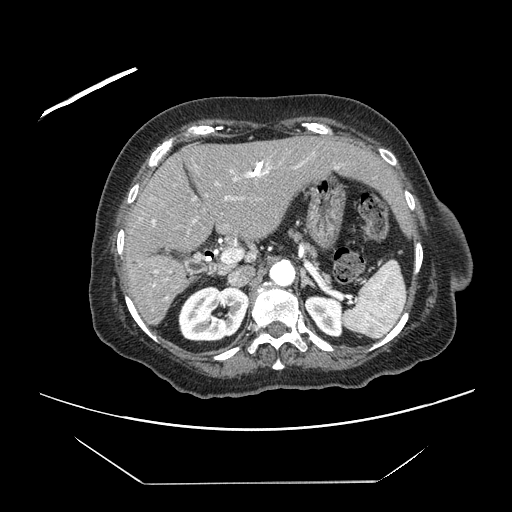 Liver. Computed tomography.
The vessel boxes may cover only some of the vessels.
hepatic_vessel:
  - x1=222 y1=249 x2=242 y2=263